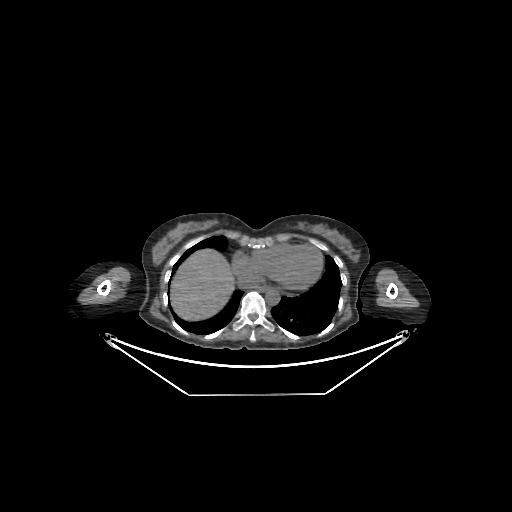 512x512 | CT scan slice
Liver at [171, 249, 233, 319].